512x512, Slice 522/536, CT
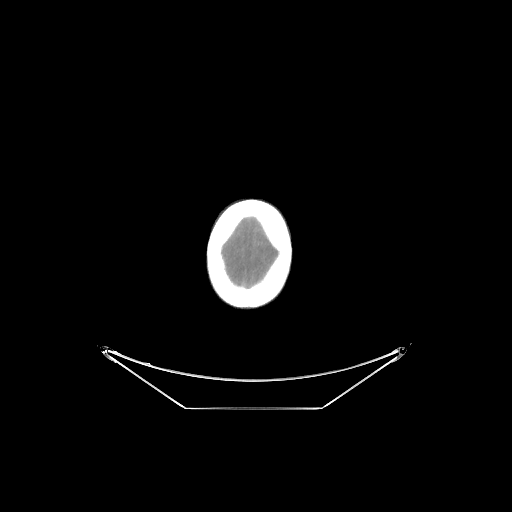

Annotated regions:
* bone: <box>207,200,291,307</box>
* brain: <box>221,217,278,288</box>